512x512. CT scan slice. Slice 174/427.
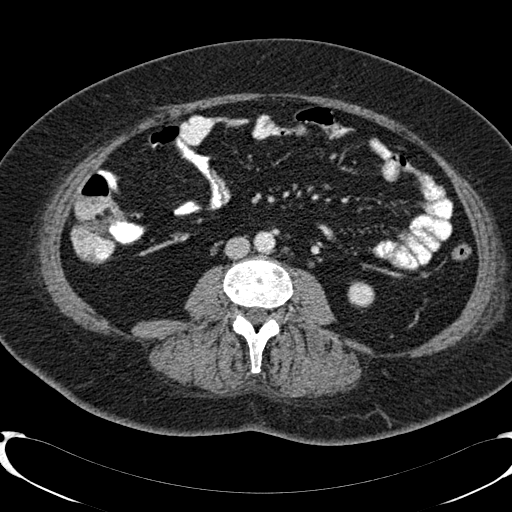
The kidney is at [348, 284, 372, 305].